Medial temporal lobe. Slice index 9. MR. Field of view 34x51 mm.
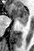 The anterior hippocampus appears at (9, 4, 28, 21). The posterior hippocampus is bounded by (20, 21, 27, 26).